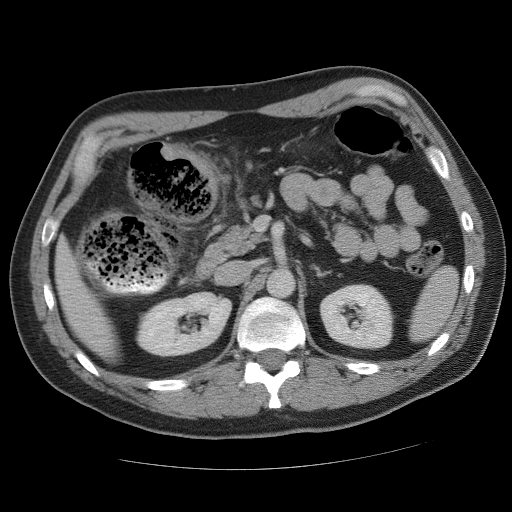
Abdomen; Computed tomography

The spleen is at x1=410 y1=268 x2=457 y2=340.